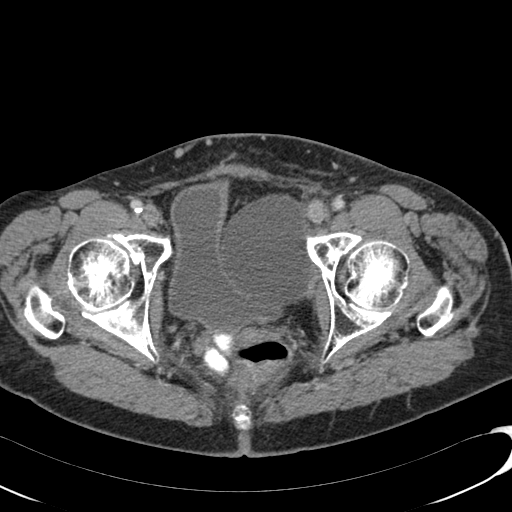 Lower abdomen | CT image
urinary bladder: 168,176,283,333